CT; Slice 516 of 630; Liver; Image width 330 mm 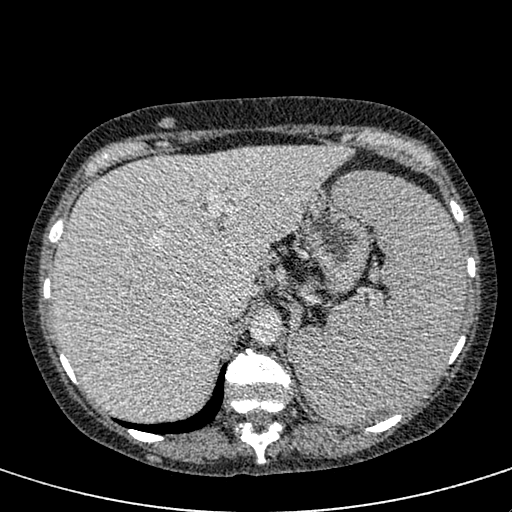
- liver: bbox(53, 147, 355, 419)